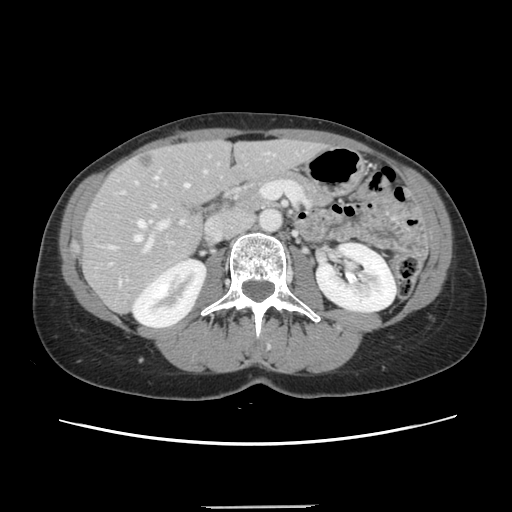 CT scan slice, Liver
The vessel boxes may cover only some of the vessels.
Segmented structures:
• hepatic vessel: <bbox>149, 220, 150, 222</bbox>, <bbox>158, 221, 167, 228</bbox>, <bbox>185, 183, 188, 186</bbox>, <bbox>151, 204, 154, 207</bbox>, <bbox>154, 175, 157, 178</bbox>, <bbox>180, 220, 183, 222</bbox>, <bbox>134, 235, 141, 241</bbox>, <bbox>137, 220, 144, 227</bbox>, <bbox>135, 181, 137, 183</bbox>, <bbox>108, 246, 114, 248</bbox>, <bbox>143, 237, 151, 250</bbox>, <bbox>203, 170, 206, 172</bbox>, <bbox>119, 281, 120, 284</bbox>
• liver tumor: <bbox>139, 156, 152, 167</bbox>